CT image, Abdomen, 512x512 px
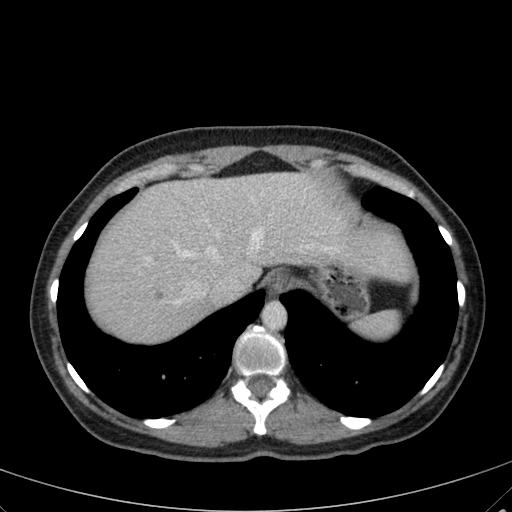 hepatic lesion: [154, 291, 163, 299] | liver: [85, 170, 411, 343]